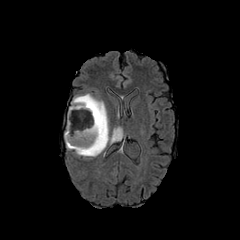
FLAIR magnetic resonance.
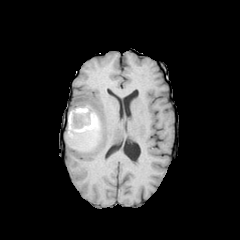
T1-weighted MR image of the same slice.
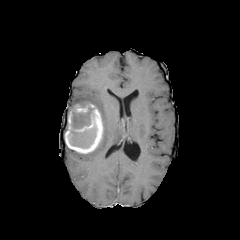
Post-contrast T1-weighted MRI.
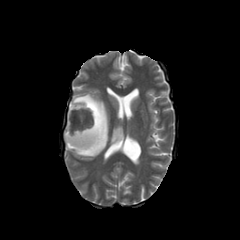
T2-weighted MR image.
Head
Segmented structures:
- edema: {"x1": 68, "y1": 93, "x2": 123, "y2": 157}
- non-enhancing tumor core: {"x1": 69, "y1": 101, "x2": 95, "y2": 145}
- enhancing tumor: {"x1": 64, "y1": 104, "x2": 103, "y2": 153}, {"x1": 74, "y1": 104, "x2": 89, "y2": 112}